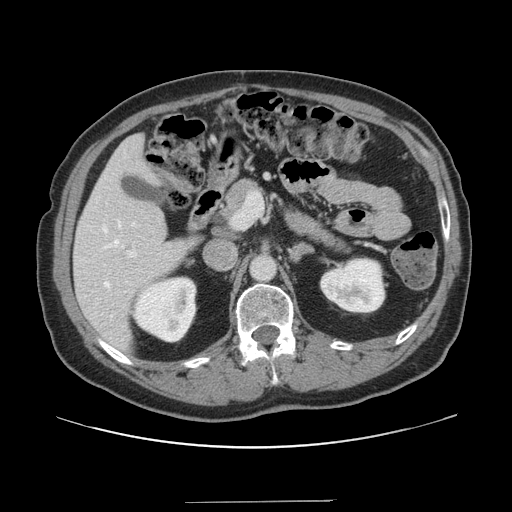

Abdomen. CT slice. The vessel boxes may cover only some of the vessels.
hepatic_vessel:
  - (118,221,119,226)
  - (233,193,262,228)
  - (103,225,106,232)
  - (127,250,136,257)
  - (104,281,109,287)
  - (114,239,118,245)